Slice index 184. Liver. Computed tomography. 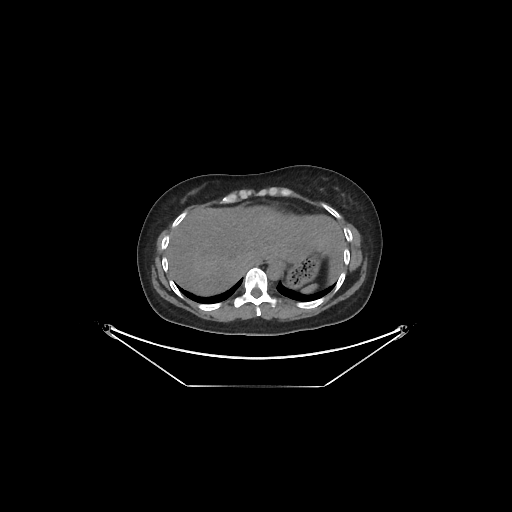
Annotated regions:
* liver: x1=165, y1=206, x2=345, y2=296